FLAIR MR image.
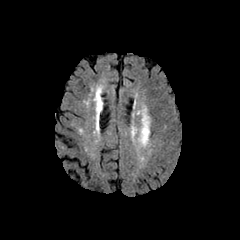
T1-weighted MR.
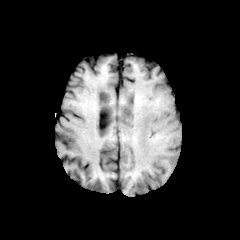
Post-contrast T1-weighted magnetic resonance.
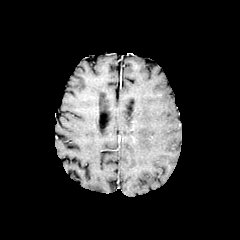
T2-weighted MR image.
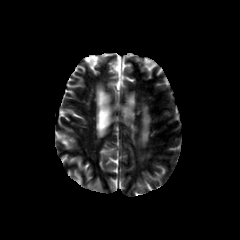
Brain
Edema: region(137, 106, 150, 146).